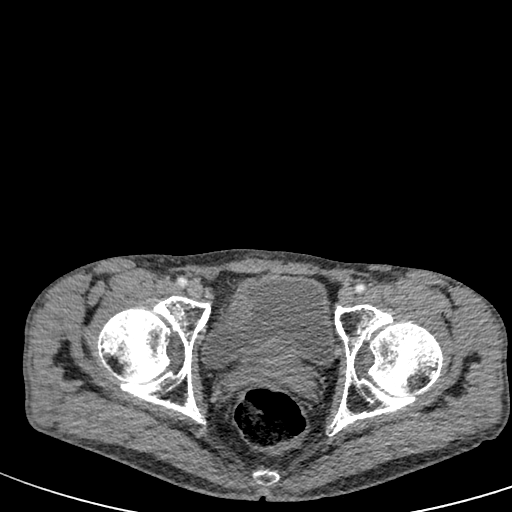 CT scan slice.

The urinary bladder is located at l=201, t=273, r=335, b=367.